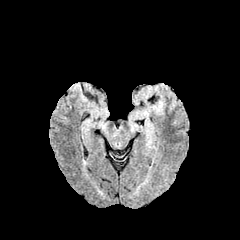
FLAIR MRI.
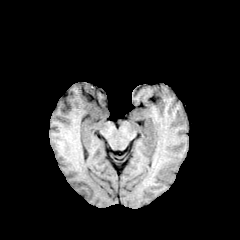
T1-weighted MR image of the same slice.
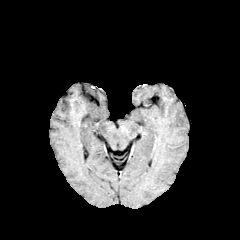
Post-contrast T1-weighted MRI.
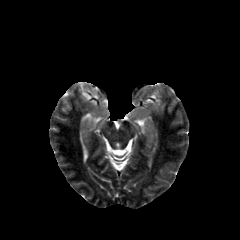
Same slice, T2-weighted MR image.
- edema: 130,110,149,117